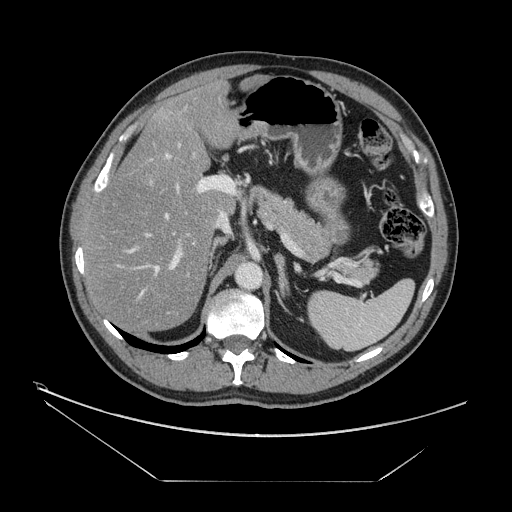 Abdomen; 512x512 px; Computed tomography
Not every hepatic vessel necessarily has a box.
<segmentation>
  <hepatic_vessel>box=[169, 251, 180, 268]; box=[177, 186, 178, 188]; box=[128, 250, 132, 252]; box=[166, 155, 169, 157]; box=[155, 266, 158, 271]</hepatic_vessel>
</segmentation>